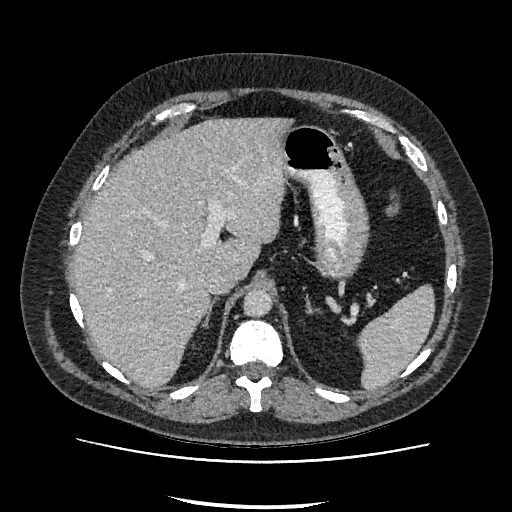
512x512. Abdomen. CT scan slice.
liver: 76,119,290,386